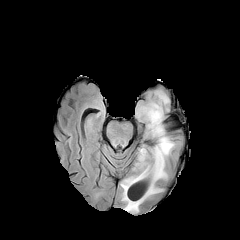
FLAIR MRI.
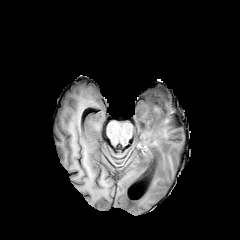
T1-weighted MRI.
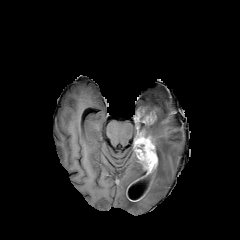
Post-contrast T1-weighted magnetic resonance.
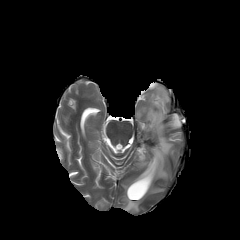
Same slice, T2-weighted MRI.
Head. 240x240 px.
Edema: bounding box {"x1": 120, "y1": 90, "x2": 175, "y2": 211}.
Enhancing tumor: bounding box {"x1": 136, "y1": 146, "x2": 157, "y2": 175}.
Non-enhancing tumor core: bounding box {"x1": 140, "y1": 137, "x2": 151, "y2": 148}.